240x240
FLAIR MR.
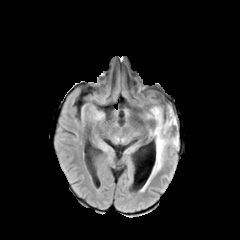
T1-weighted MRI.
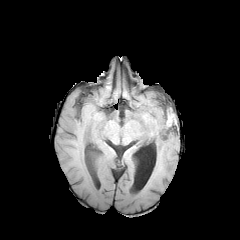
Post-contrast T1-weighted MR.
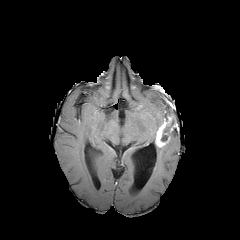
T2-weighted magnetic resonance.
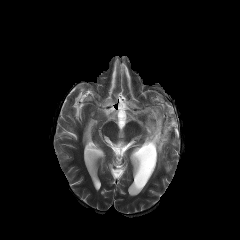
non-enhancing tumor core: bbox(161, 127, 171, 141); bbox(149, 103, 176, 143) | edema: bbox(146, 127, 178, 184); bbox(161, 104, 169, 114) | enhancing tumor: bbox(154, 117, 177, 147)